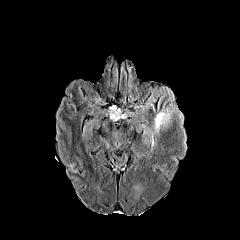
FLAIR MRI.
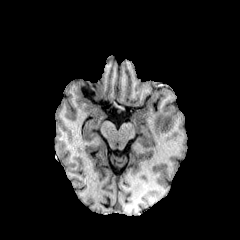
Same slice, T1-weighted magnetic resonance.
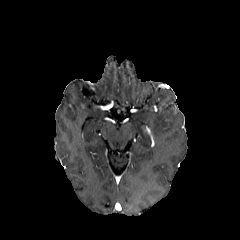
Same slice, post-contrast T1-weighted MR image.
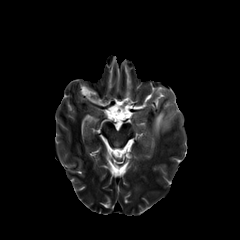
T2-weighted MRI of the same slice.
Brain
<segmentation>
  <edema>(151,99,177,137), (177,112,185,135), (165,91,173,102)</edema>
</segmentation>